Slice 11 of 37 | Hippocampus | MRI slice | 34x51 px 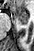

The posterior hippocampus appears at (21, 23, 25, 24). The anterior hippocampus is located at (11, 7, 28, 23).